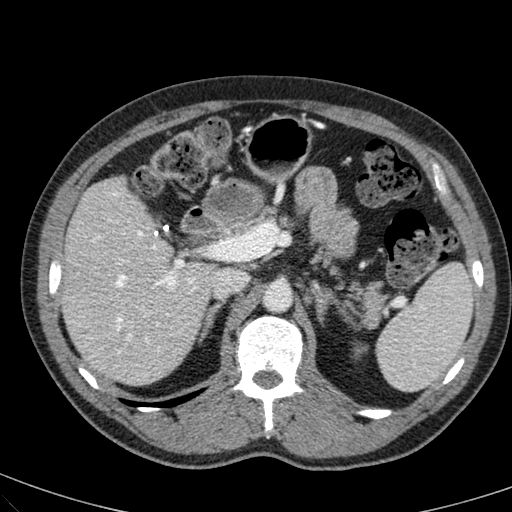
CT scan slice.
Segmented structures:
* liver: left=60, top=179, right=215, bottom=384